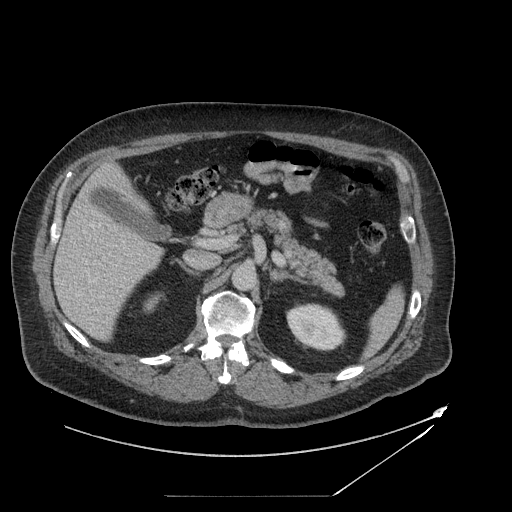 CT
Pancreas at left=228, top=208, right=344, bottom=296.